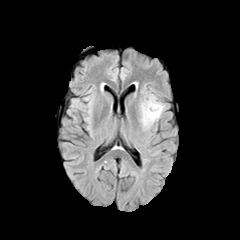
FLAIR MR image.
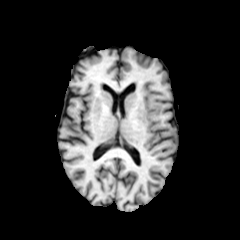
T1-weighted MR.
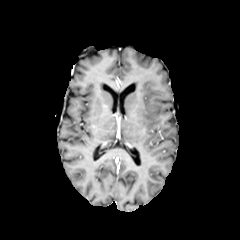
Post-contrast T1-weighted magnetic resonance of the same slice.
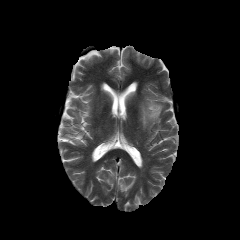
T2-weighted MR.
Brain
Edema: bounding box 143 101 162 124.